512x512 px. Computed tomography. Abdomen.

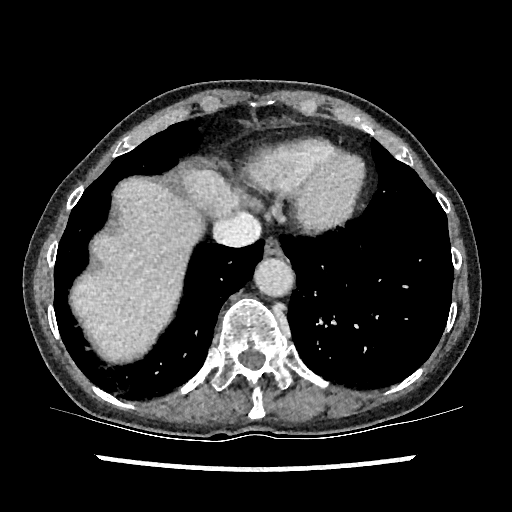

Segmented structures:
* liver: box=[72, 169, 238, 359]